Liver; Computed tomography 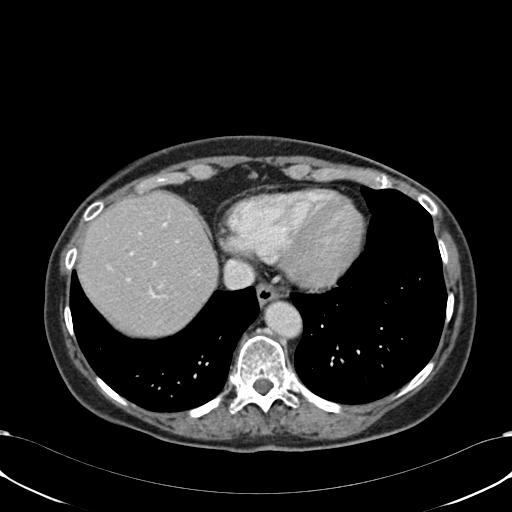 Liver at (79, 192, 217, 336).